CT

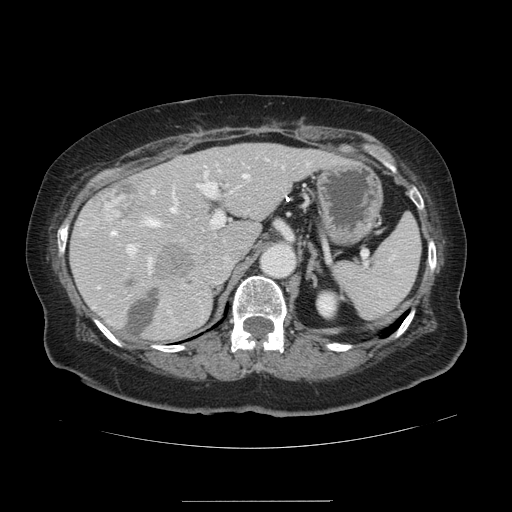

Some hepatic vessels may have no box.
3 liver tumor regions appear at left=157, top=244, right=193, bottom=277; left=126, top=290, right=159, bottom=334; left=95, top=178, right=146, bottom=222. 13 hepatic vessel regions are bounded by left=204, top=165, right=205, bottom=167; left=170, top=204, right=176, bottom=211; left=151, top=189, right=154, bottom=192; left=265, top=158, right=267, bottom=160; left=111, top=230, right=115, bottom=234; left=225, top=256, right=227, bottom=257; left=172, top=187, right=173, bottom=196; left=127, top=244, right=135, bottom=254; left=196, top=169, right=216, bottom=197; left=145, top=219, right=159, bottom=225; left=210, top=210, right=229, bottom=227; left=147, top=257, right=151, bottom=273; left=243, top=173, right=247, bottom=177.